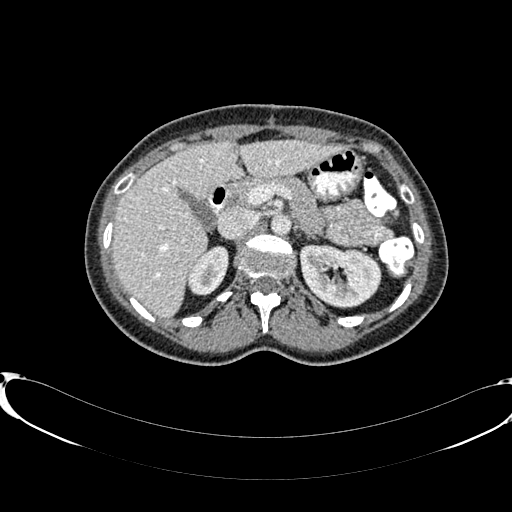
CT image | 512x512

liver: bbox=[111, 141, 344, 316] | kidney: bbox=[190, 248, 227, 293]; bbox=[301, 247, 379, 305]